Slice index 416; Liver; CT scan slice 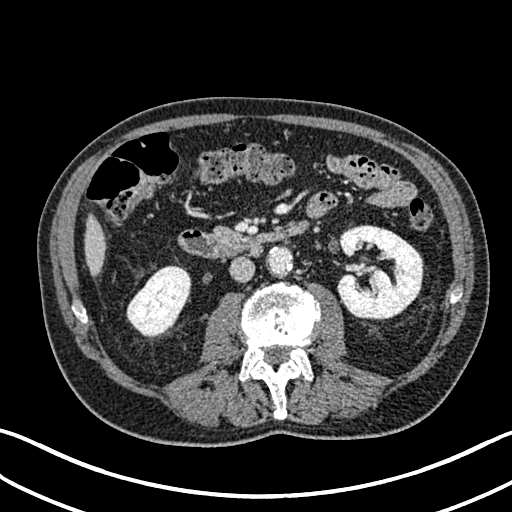 liver: 86,214,104,276 | kidney: 127,266,190,335; 338,226,422,318